FLAIR MR.
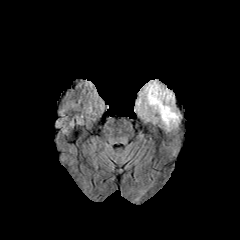
T1-weighted magnetic resonance.
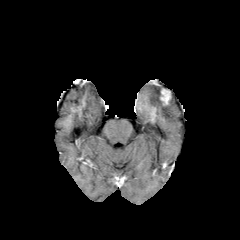
Post-contrast T1-weighted MR image.
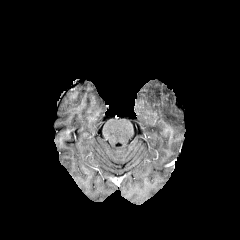
T2-weighted MRI.
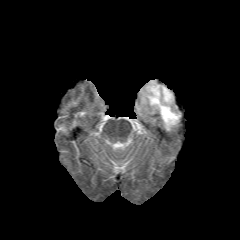
<segmentation>
  <edema>bbox=[134, 80, 181, 130]</edema>
</segmentation>